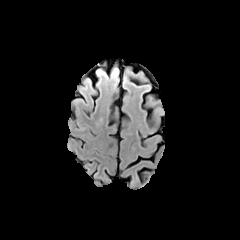
FLAIR MR.
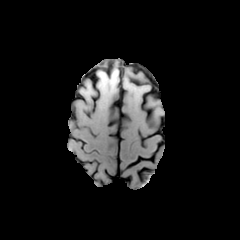
T1-weighted MR image of the same slice.
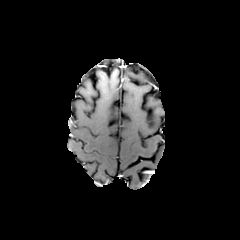
Post-contrast T1-weighted MR image.
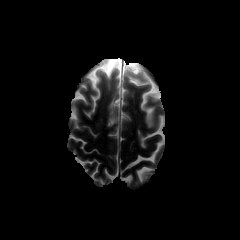
T2-weighted MR image.
Head; 240x240
The edema is bounded by (left=98, top=66, right=117, bottom=83).